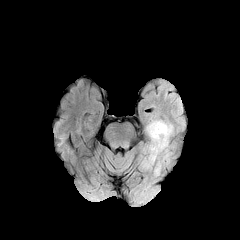
FLAIR MR.
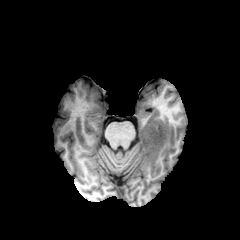
T1-weighted MRI.
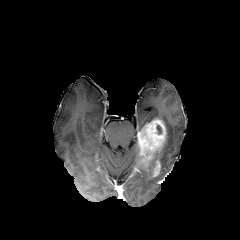
Post-contrast T1-weighted MRI of the same slice.
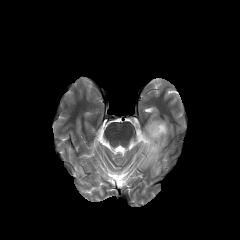
T2-weighted MR.
Head
<segmentation>
  <enhancing_tumor>bbox(137, 119, 166, 166); bbox(153, 161, 160, 177)</enhancing_tumor>
  <edema>bbox(150, 120, 171, 171)</edema>
</segmentation>